Magnetic resonance | Image size 42x51 | Image width 42 mm 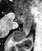
Anterior hippocampus — box(16, 9, 31, 23).
Posterior hippocampus — box(13, 24, 31, 41).